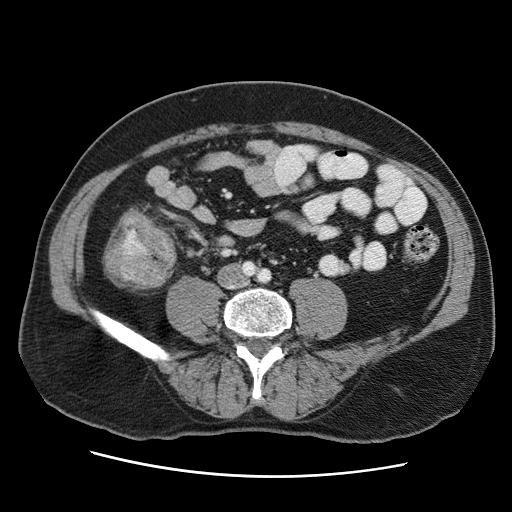
CT image, 512x512 px
The colon tumor lies within 102,209,175,286.